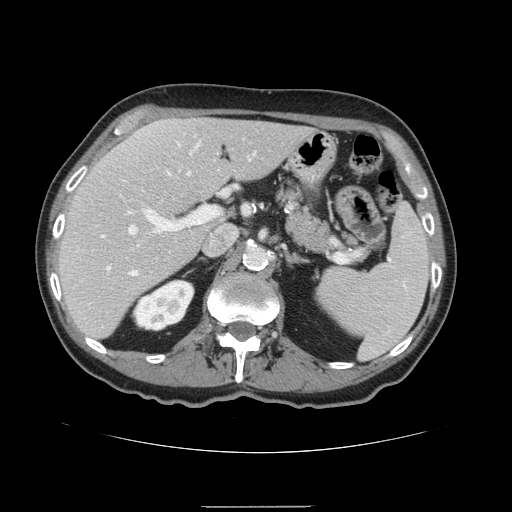
Computed tomography, Abdomen
The spleen is located at l=317, t=204, r=429, b=360.